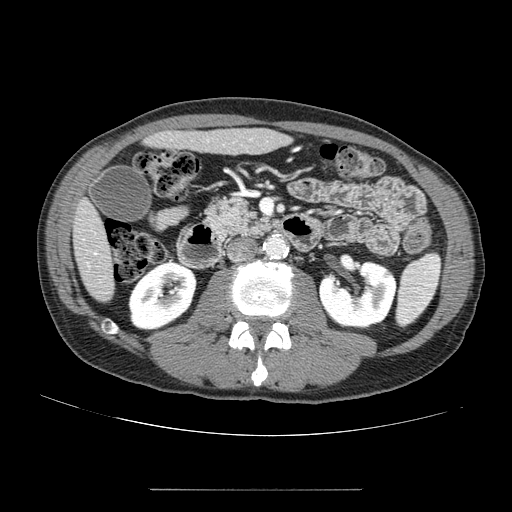

Image size 512x512 | CT
Pancreas at [207, 198, 274, 238].